FLAIR MRI.
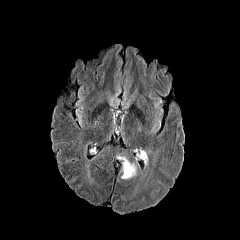
T1-weighted magnetic resonance.
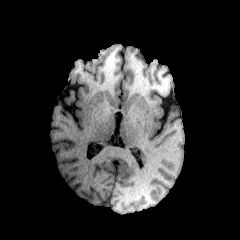
Post-contrast T1-weighted MRI.
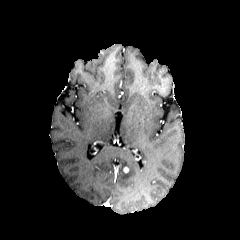
T2-weighted MR image.
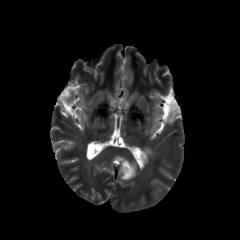
Head.
edema:
  - (139,147,150,165)
  - (148,121,159,133)
  - (117,156,136,179)